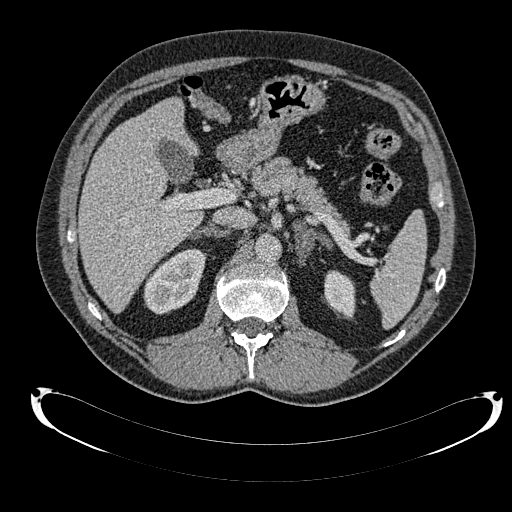

CT scan slice. Image size 512x512.

• liver: x1=79 y1=99 x2=202 y2=311
• kidney: x1=144 y1=249 x2=204 y2=313, x1=325 y1=271 x2=354 y2=315